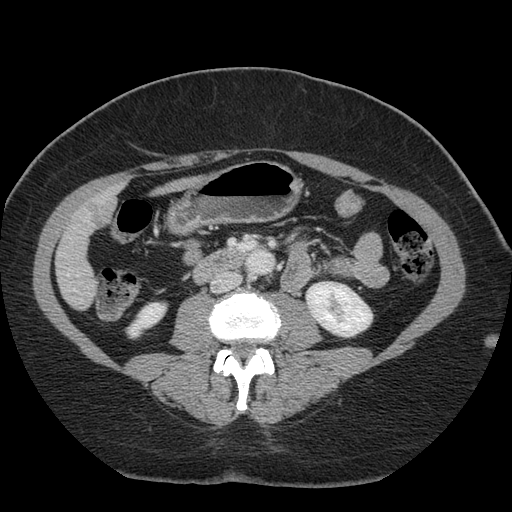

Liver; Computed tomography
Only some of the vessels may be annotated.
hepatic vessel: [74,290,76,291], [68,273,69,276] | liver tumor: [86,204,105,224]